240x240 px; Field of view 240x240 mm
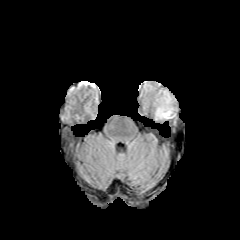
FLAIR MR image.
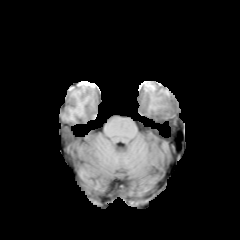
T1-weighted MR of the same slice.
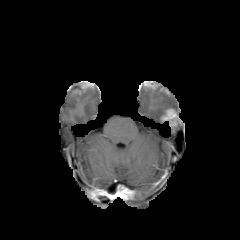
Post-contrast T1-weighted MRI.
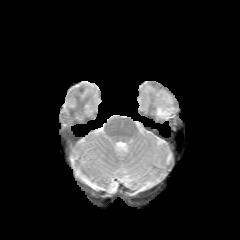
T2-weighted MRI of the same slice.
The edema is located at [153, 92, 175, 119].